FLAIR MRI.
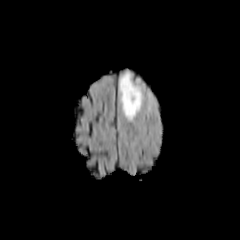
T1-weighted MRI.
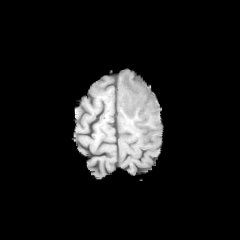
Post-contrast T1-weighted MR image.
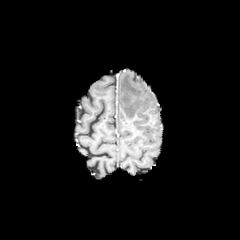
T2-weighted MR.
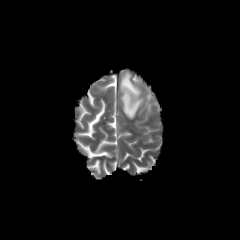
Edema = x1=120, y1=71, x2=143, y2=118.